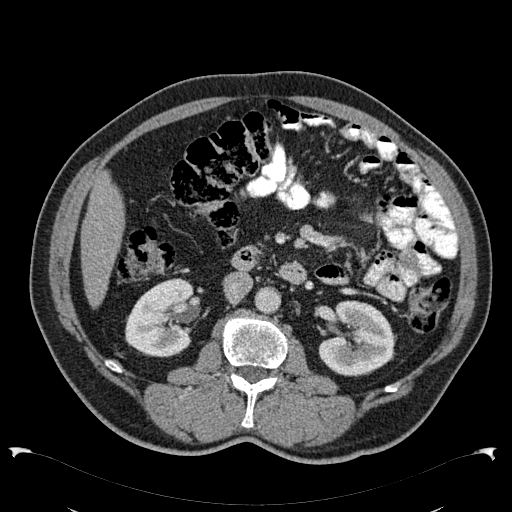 Abdomen, CT slice

Kidney — 319, 301, 394, 375; 125, 278, 199, 356.
Liver — 81, 170, 124, 307.